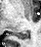
Magnetic resonance

Posterior hippocampus: bounding box [x1=15, y1=31, x2=28, y2=39].